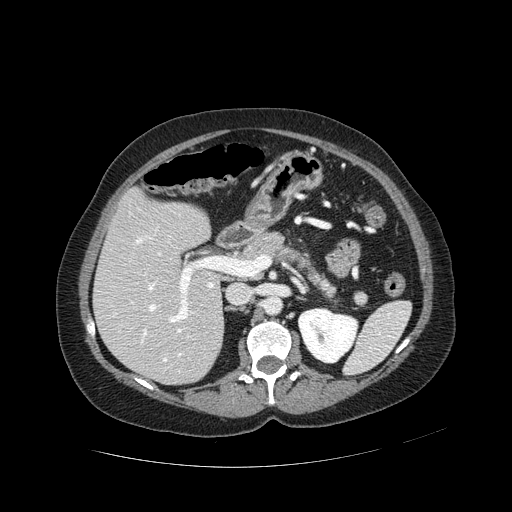

CT image.

Pancreas — 241, 233, 334, 295.
Pancreatic tumor — 254, 235, 282, 254.